Slice 82/155. Brain.
FLAIR MR.
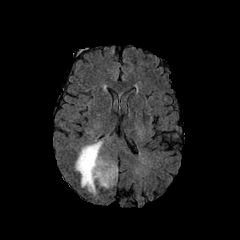
T1-weighted MRI.
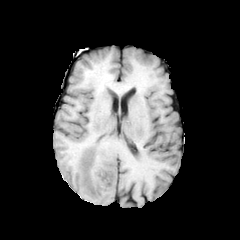
Post-contrast T1-weighted MRI.
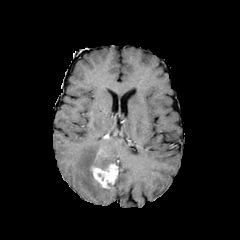
T2-weighted MR image.
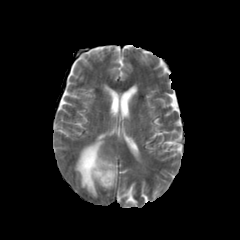
The edema lies within <box>75,141,108,195</box>. The enhancing tumor appears at <box>90,161,117,188</box>.